Magnetic resonance | Slice index 8 | Hippocampus

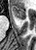
Anterior hippocampus at x1=10, y1=6, x2=25, y2=20.